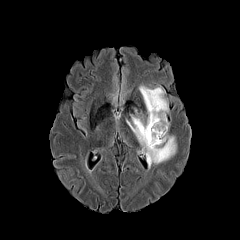
FLAIR magnetic resonance.
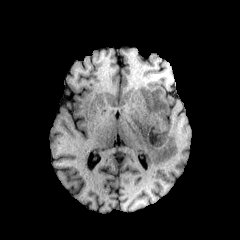
Same slice, T1-weighted MR.
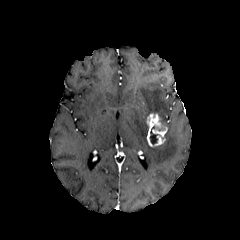
Same slice, post-contrast T1-weighted magnetic resonance.
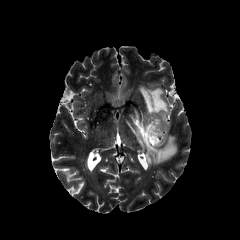
T2-weighted MR of the same slice.
Image size 240x240. Head.
Enhancing tumor at [x1=147, y1=113, x2=168, y2=147].
Non-enhancing tumor core at [x1=140, y1=110, x2=148, y2=130], [x1=149, y1=126, x2=158, y2=145].
Edema at [x1=139, y1=85, x2=169, y2=121], [x1=126, y1=115, x2=176, y2=169].